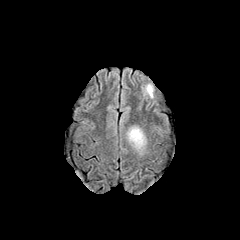
FLAIR magnetic resonance.
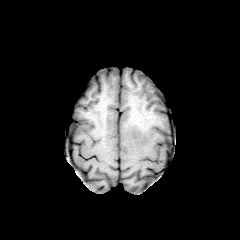
Same slice, T1-weighted MR.
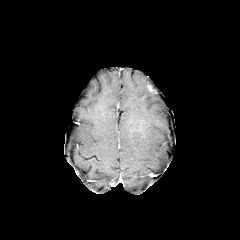
Post-contrast T1-weighted MR image of the same slice.
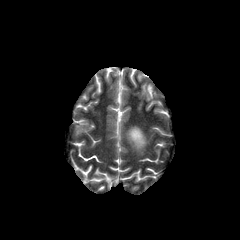
T2-weighted MR image.
<segmentation>
  <edema>l=126, t=126, r=146, b=151</edema>
</segmentation>